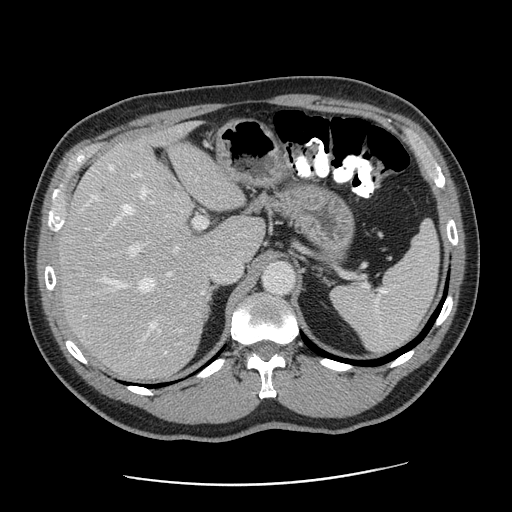
CT scan slice
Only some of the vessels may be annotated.
Segmented structures:
- hepatic vessel: box=[169, 272, 172, 274]; box=[193, 214, 207, 229]; box=[113, 217, 119, 224]; box=[202, 244, 247, 282]; box=[139, 278, 153, 291]; box=[151, 323, 161, 333]; box=[122, 204, 133, 214]; box=[93, 196, 97, 198]; box=[130, 243, 143, 254]; box=[177, 329, 181, 331]; box=[110, 165, 113, 169]; box=[174, 246, 178, 253]; box=[141, 186, 150, 196]; box=[103, 275, 124, 286]
- liver tumor: box=[100, 185, 107, 193]; box=[162, 176, 179, 194]